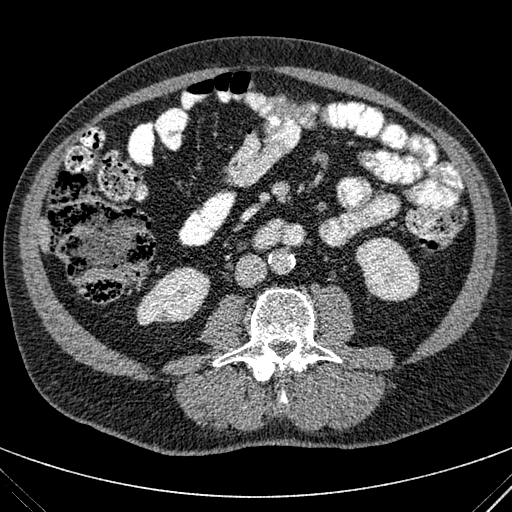 Abdomen; CT scan slice
Liver = 39, 221, 48, 251.
Kidney = 356, 238, 419, 300; 137, 267, 209, 324.